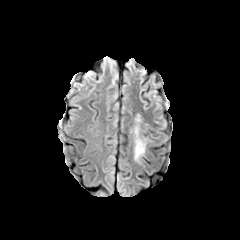
FLAIR MRI.
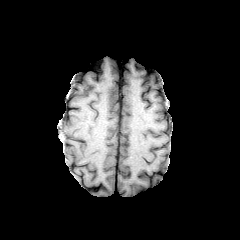
T1-weighted MR.
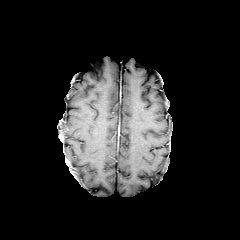
Post-contrast T1-weighted MR.
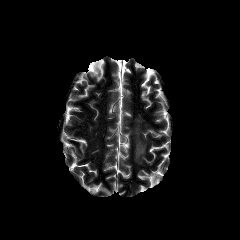
T2-weighted MR image of the same slice.
Head, 240x240
Edema: bounding box (left=134, top=127, right=145, bottom=160).